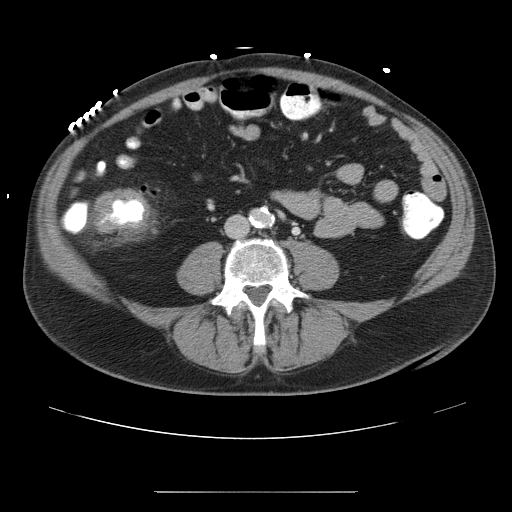
CT slice. Colon tumor at (x1=95, y1=189, x2=149, y2=235).